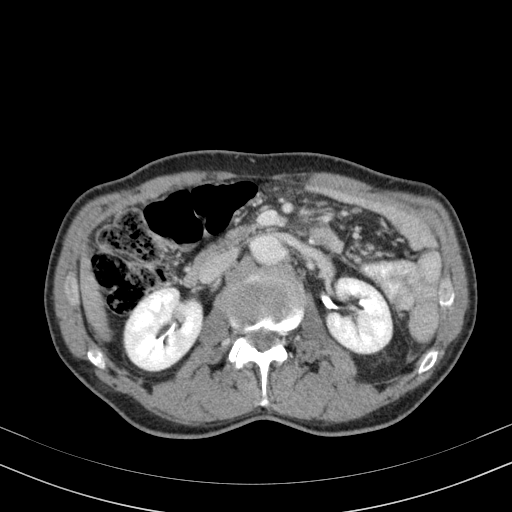
Computed tomography; Liver
The liver appears at bbox=[80, 256, 110, 342]. 2 kidney regions appear at bbox=[125, 289, 201, 369]; bbox=[328, 279, 391, 352].